CT; Slice index 162; 512x512
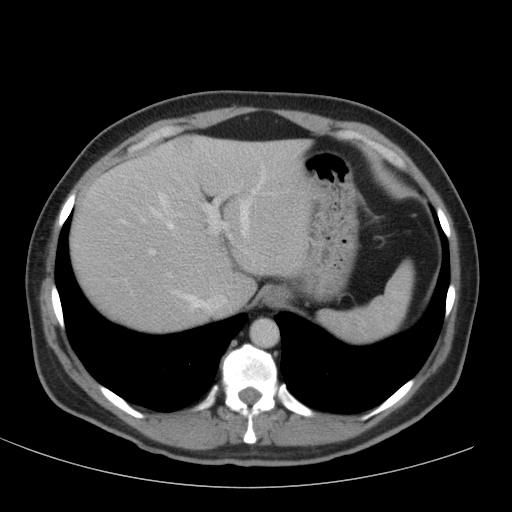
liver:
  - [71,136,319,330]